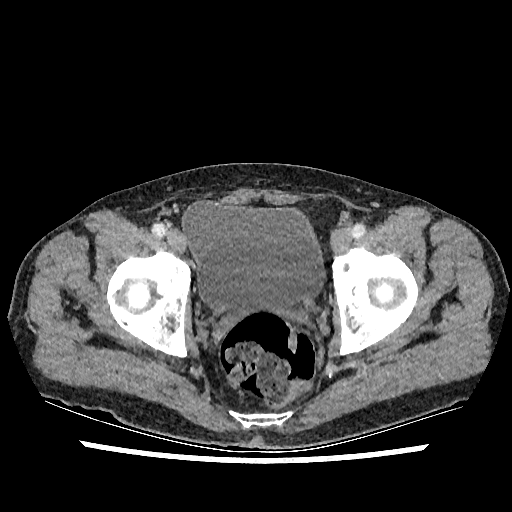

CT slice
urinary_bladder:
  - <bbox>183, 200, 325, 331</bbox>